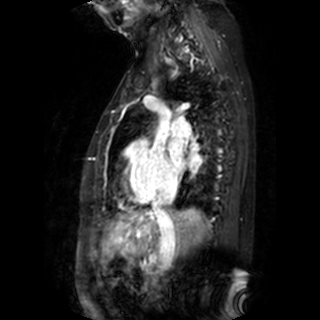

320x320 px. MRI. Cardiac.
Annotated regions:
* left atrium: bbox(190, 154, 200, 165); bbox(168, 140, 182, 168)